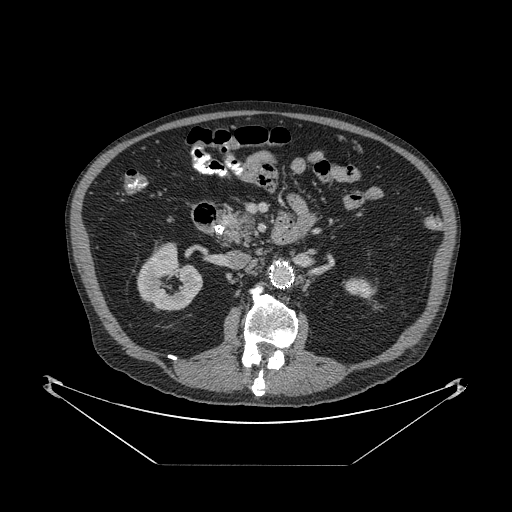
CT slice
The pancreas appears at box=[218, 208, 256, 244].